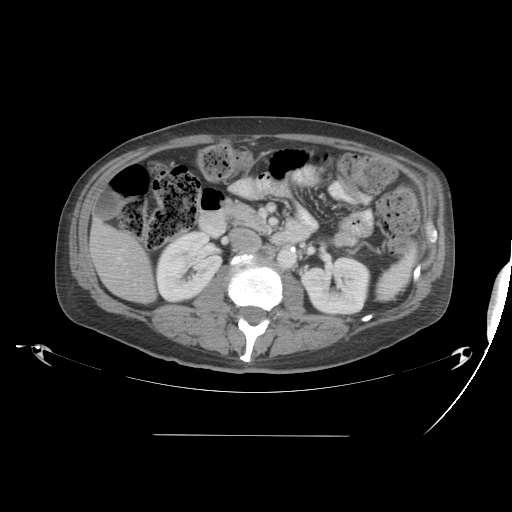
CT scan slice. Liver.
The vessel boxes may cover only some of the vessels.
* hepatic vessel: 116,256,126,264; 126,270,127,273